FLAIR MR image.
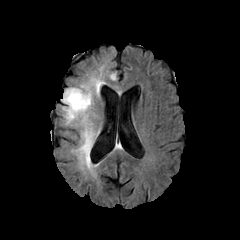
T1-weighted MR image.
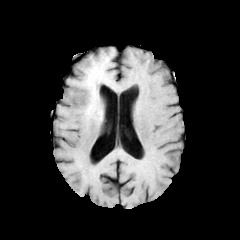
Post-contrast T1-weighted magnetic resonance.
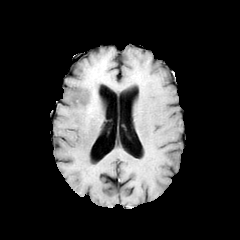
T2-weighted MRI.
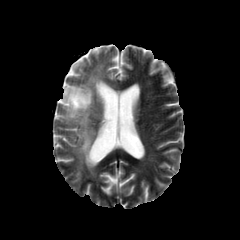
Brain, Image size 240x240
3 edema regions are bounded by x1=91, y1=66, x2=116, y2=85; x1=94, y1=82, x2=102, y2=104; x1=62, y1=82, x2=100, y2=177. 2 non-enhancing tumor core regions are bounded by x1=87, y1=95, x2=93, y2=114; x1=84, y1=78, x2=103, y2=96.